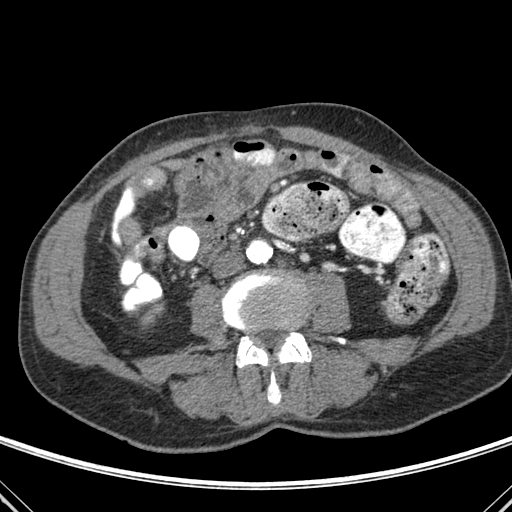
CT image
Bone: bounding box box=[222, 271, 311, 363]; box=[267, 370, 280, 404]; box=[236, 336, 268, 367].